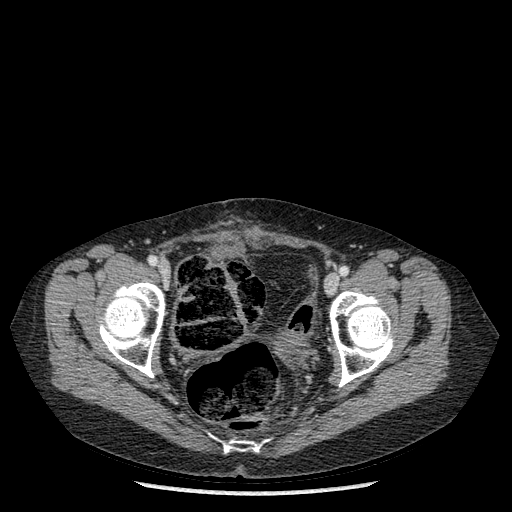
Computed tomography
<segmentation>
  <bone><bbox>97, 280, 165, 377</bbox>, <bbox>329, 289, 394, 387</bbox>, <bbox>223, 439, 261, 453</bbox></bone>
</segmentation>